Computed tomography; Image size 512x512

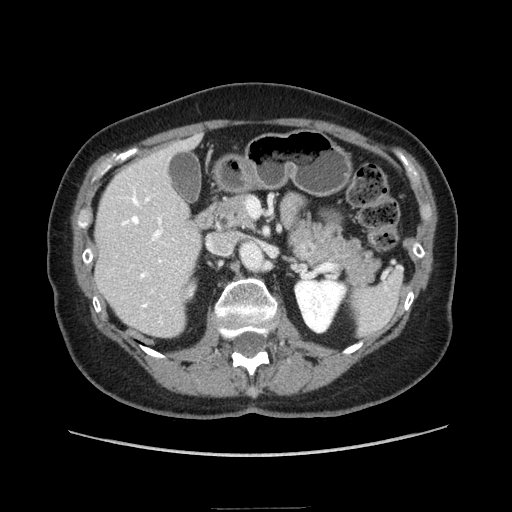

Pancreas at box=[289, 215, 378, 284]; box=[216, 196, 250, 226].
Pancreatic tumor at box=[295, 241, 315, 260].